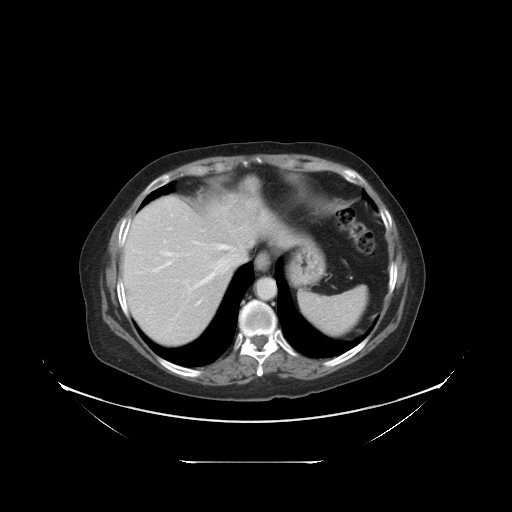 CT scan slice; Abdomen
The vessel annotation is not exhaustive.
Liver tumor: 222 179 261 225.
Hepatic vessel: 168 228 170 229, 152 261 171 272, 163 240 165 242, 159 251 178 256, 194 242 200 244, 175 279 177 281, 217 244 232 250, 196 300 201 304, 183 259 229 292.